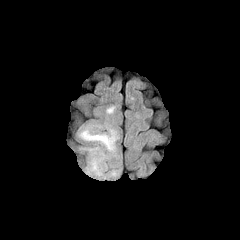
FLAIR MRI.
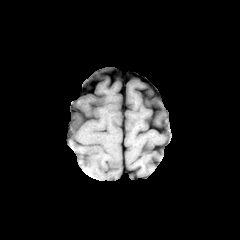
T1-weighted magnetic resonance.
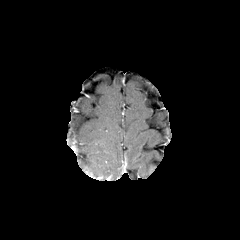
Post-contrast T1-weighted magnetic resonance.
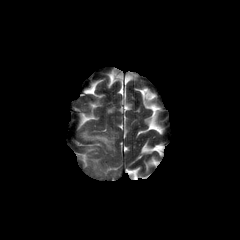
Same slice, T2-weighted MRI.
Head
edema: [80, 130, 112, 148]